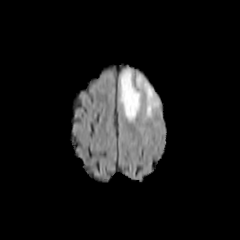
FLAIR magnetic resonance.
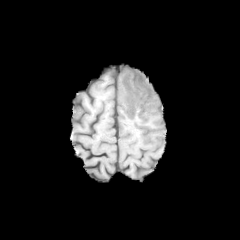
T1-weighted MR image.
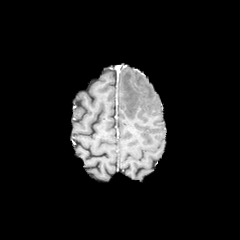
Post-contrast T1-weighted MR image.
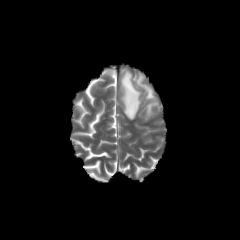
T2-weighted MR.
Head. 240x240 px.
Edema = (x1=147, y1=101, x2=158, y2=116), (x1=120, y1=69, x2=141, y2=121), (x1=136, y1=78, x2=155, y2=100).